512x512; CT slice; Slice 114/836 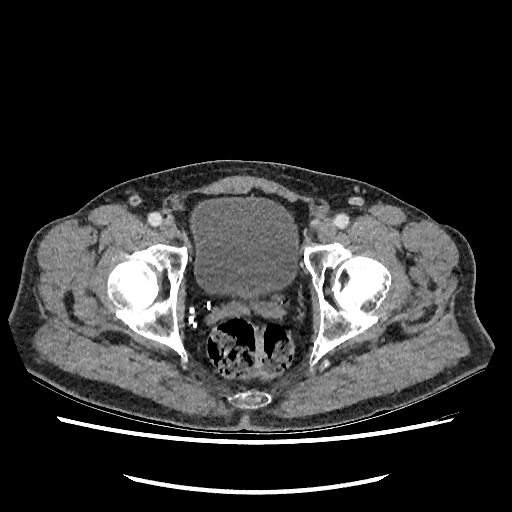 Urinary bladder: 190, 197, 298, 299.